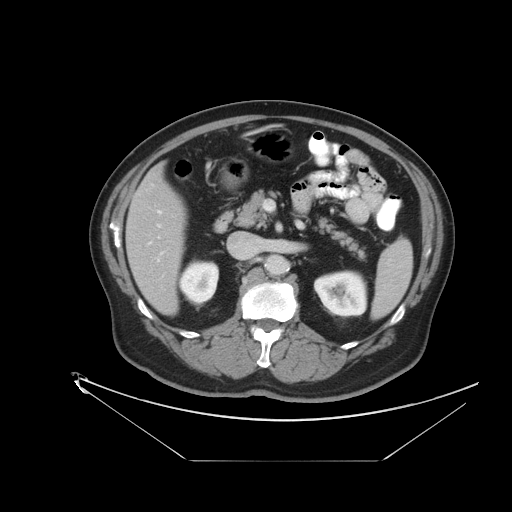 CT slice | 512x512 px
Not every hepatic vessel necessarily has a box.
Hepatic vessel = 158 211 161 213, 149 242 151 243, 158 259 159 261, 158 224 160 226, 160 252 163 254.